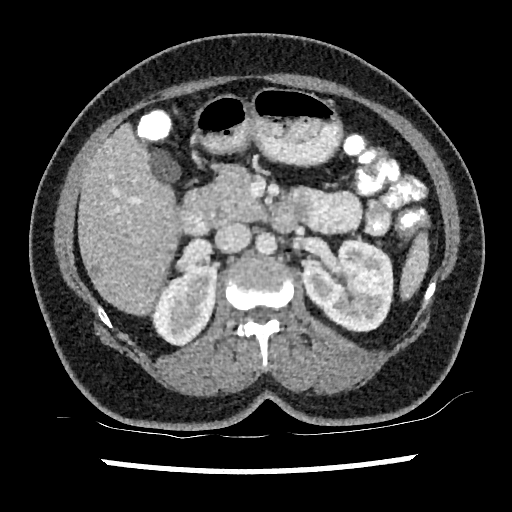

CT

The liver appears at box(79, 125, 175, 313). The focal liver lesion appears at box(151, 153, 177, 181). 2 kidney regions appear at box(154, 260, 216, 344); box(303, 241, 392, 330).